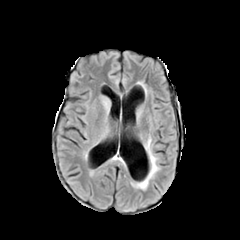
FLAIR MR image.
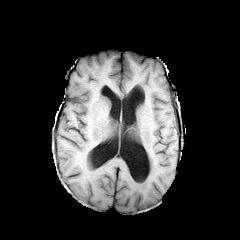
T1-weighted magnetic resonance of the same slice.
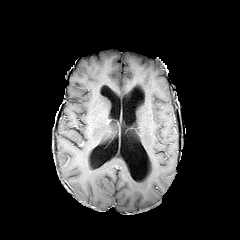
Post-contrast T1-weighted magnetic resonance.
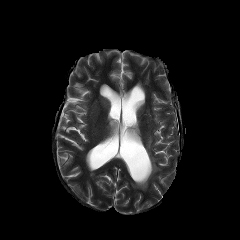
Same slice, T2-weighted MR image.
Brain
edema: <bbox>131, 136, 160, 189</bbox>